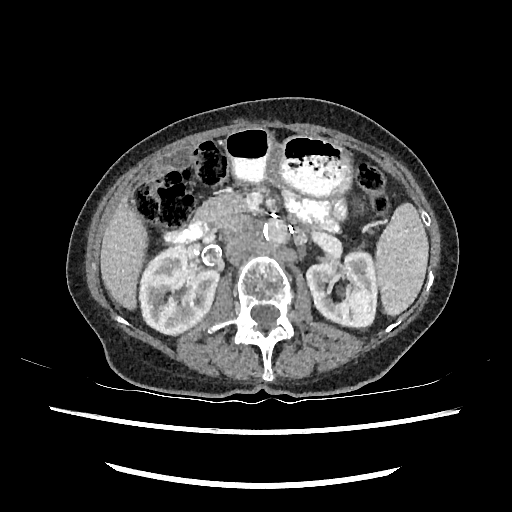 512x512 px; CT
Liver = [100,192,146,309].
Kidney = [306,253,376,326], [140,244,218,333].